Slice 203/252. Thorax. Computed tomography.
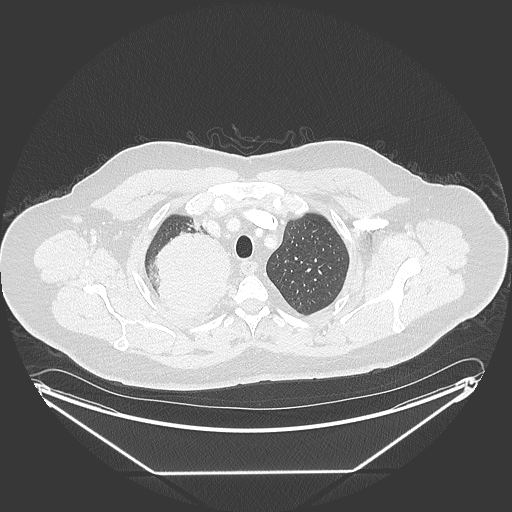 The lung tumor appears at region(146, 218, 229, 314).